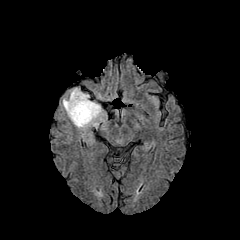
FLAIR MRI.
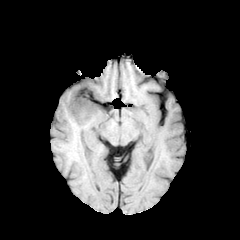
T1-weighted MRI.
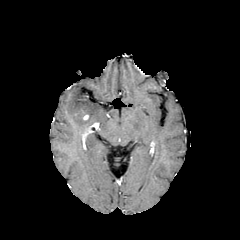
Post-contrast T1-weighted magnetic resonance.
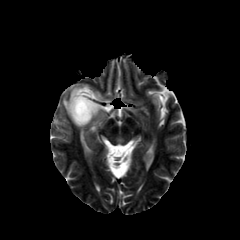
Same slice, T2-weighted MR image.
Brain.
{
  "edema": [
    "62, 87, 102, 127"
  ]
}